Computed tomography
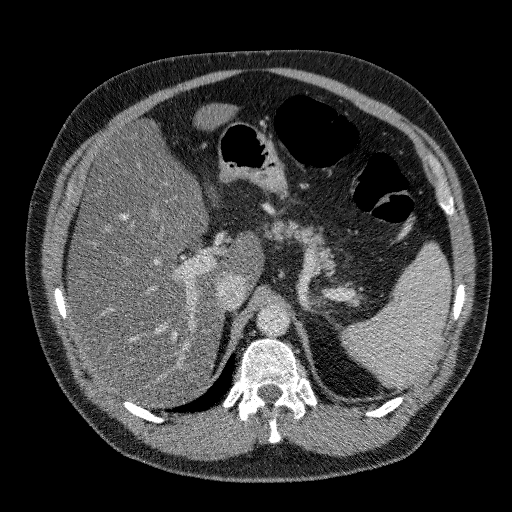 2 liver regions appear at region(194, 104, 236, 127); region(67, 119, 263, 407).